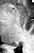
34x53 px. Hippocampus. MR.

The posterior hippocampus appears at 10 44 18 46.